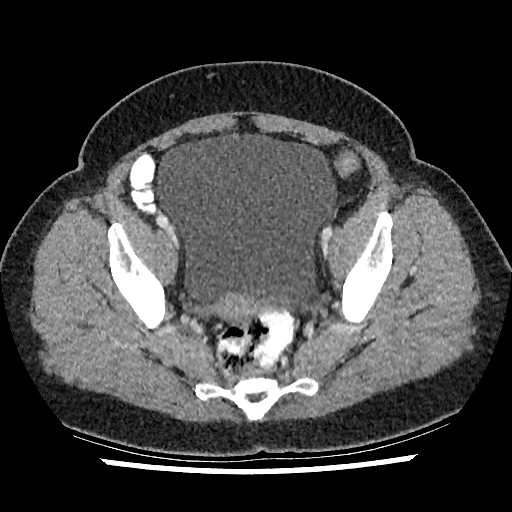
CT scan slice.

Annotated regions:
* urinary bladder: [x1=156, y1=133, x2=336, y2=317]